CT image; Field of view 404x404 mm; Image size 512x512; Liver
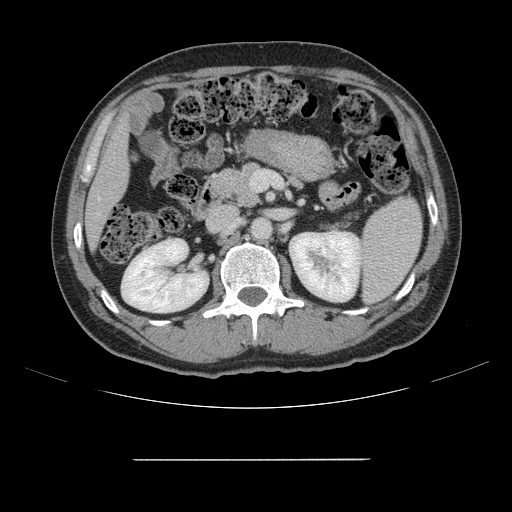
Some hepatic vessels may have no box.
The hepatic vessel is located at <bbox>98, 198, 99, 199</bbox>.